CT slice; 512x512; Slice 357 of 771; Abdomen

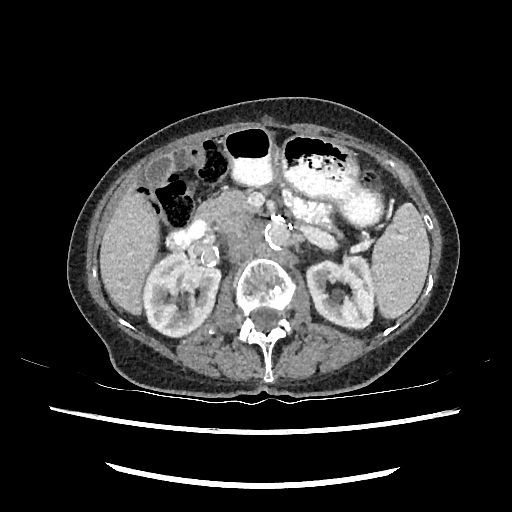 The liver is located at region(100, 185, 157, 313). 2 kidney regions are located at region(307, 257, 373, 327); region(144, 252, 220, 336).